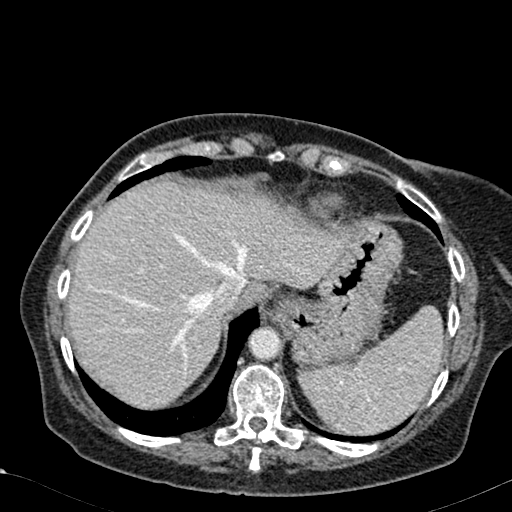 CT
Segmented structures:
- liver: rect(68, 182, 344, 405); rect(244, 282, 264, 302)